CT, Liver, Slice 50 of 131 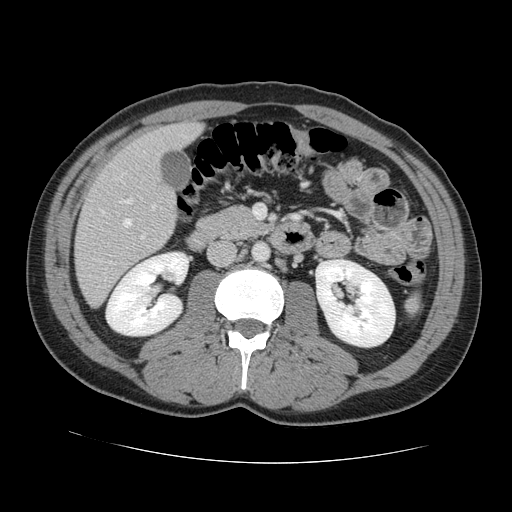

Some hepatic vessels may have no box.
Findings:
• hepatic vessel: 156,153,158,154; 104,271,106,277; 108,261,112,263; 115,199,132,205; 140,234,144,238; 100,210,103,213; 123,219,130,226; 151,203,155,209; 115,173,124,179